Slice index 40; CT image

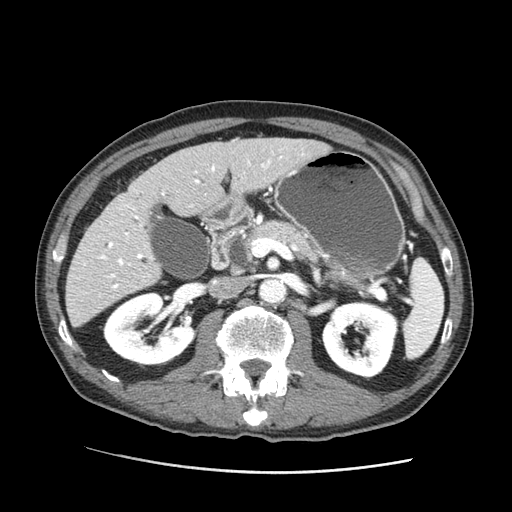

Pancreas — (left=241, top=220, right=329, bottom=264).